Field of view 415x415 mm. Slice index 29. 512x512 px. CT scan slice.

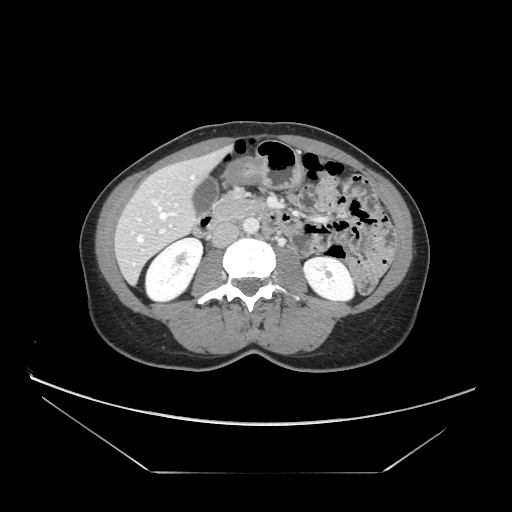

The pancreas appears at box(214, 196, 260, 220).